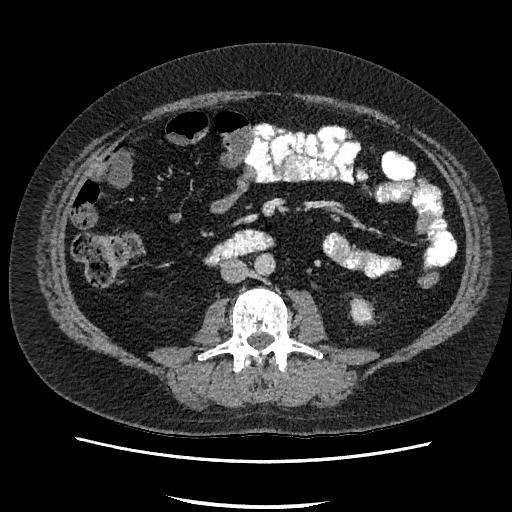 CT, Abdomen

{
  "kidney": [
    "353,303,370,321"
  ]
}